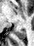
Hippocampus | Magnetic resonance
<segmentation>
  <posterior_hippocampus>x1=16 y1=30 x2=25 y2=39</posterior_hippocampus>
</segmentation>